CT image, 512x512, Slice 34/102
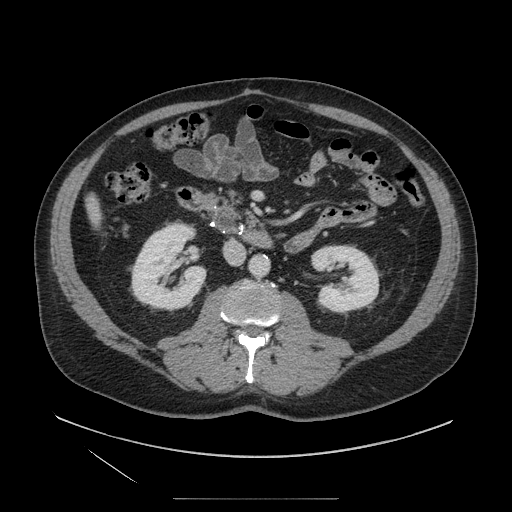

The pancreatic tumor is located at rect(220, 215, 235, 229). The pancreas is bounded by rect(200, 192, 242, 236).